Image width 400 mm | MR | Cardiac
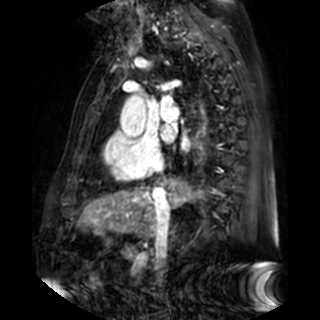
2 left atrium regions appear at (162, 126, 172, 141), (182, 142, 190, 149).